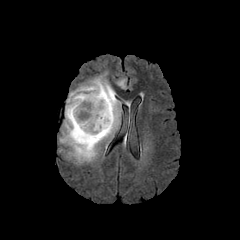
FLAIR MR image.
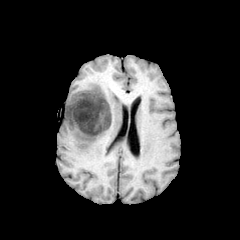
T1-weighted MR.
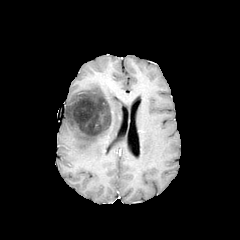
Same slice, post-contrast T1-weighted MR image.
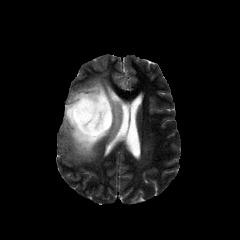
T2-weighted MRI.
Head.
{"non-enhancing_tumor_core": ["box(66, 78, 113, 142)"], "edema": ["box(60, 76, 122, 162)"]}